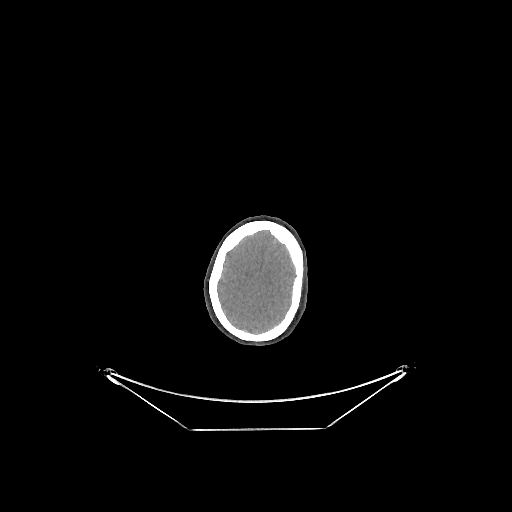 Computed tomography; 512x512 px; Head

Brain: bounding box region(217, 230, 296, 334).